Slice 284 of 836. Computed tomography.

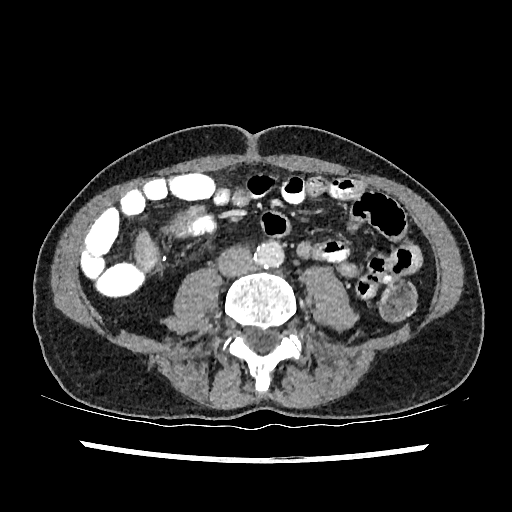 - liver: bbox(135, 231, 156, 269)